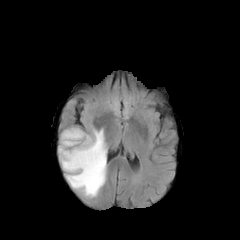
FLAIR MRI.
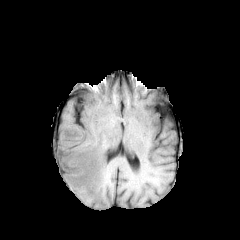
Same slice, T1-weighted MR.
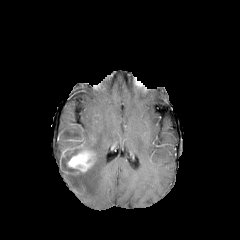
Same slice, post-contrast T1-weighted MRI.
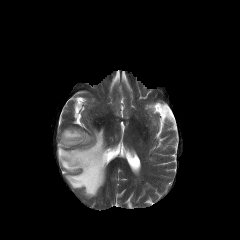
T2-weighted MR image.
240x240 | Head
The enhancing tumor is at rect(59, 139, 97, 173). The edema lies within rect(58, 128, 107, 197).